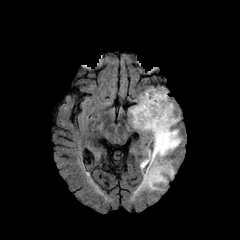
FLAIR MR.
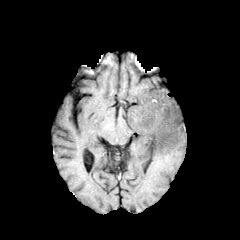
T1-weighted magnetic resonance of the same slice.
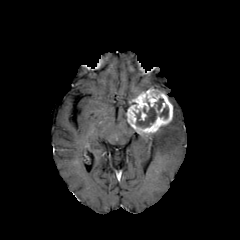
Same slice, post-contrast T1-weighted magnetic resonance.
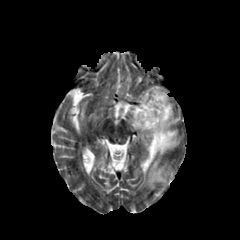
Same slice, T2-weighted magnetic resonance.
240x240 px, Head
Non-enhancing tumor core — box=[136, 108, 156, 126]; box=[160, 107, 168, 118].
Edema — box=[140, 115, 181, 187].
Enhancing tumor — box=[127, 87, 173, 138].